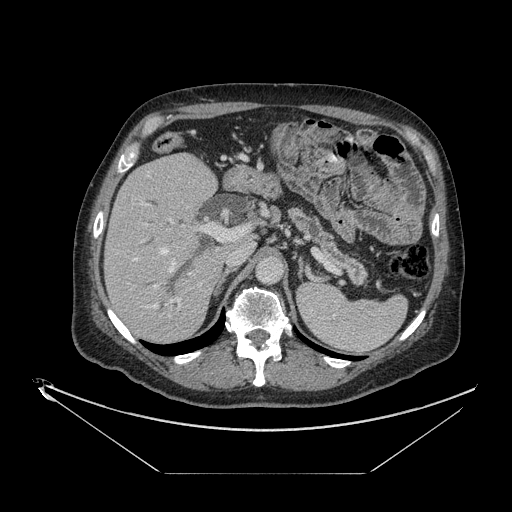

CT image

The pancreas is at box(288, 205, 367, 286).